FLAIR MRI.
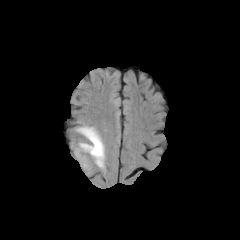
T1-weighted MR.
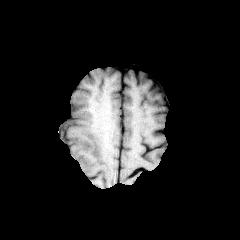
Post-contrast T1-weighted magnetic resonance.
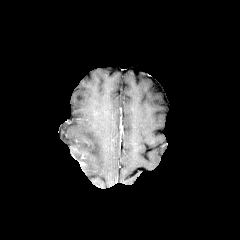
T2-weighted MR image.
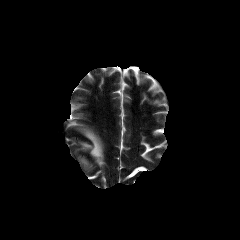
Brain
The edema is at left=79, top=127, right=103, bottom=166.